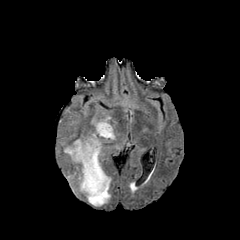
FLAIR magnetic resonance.
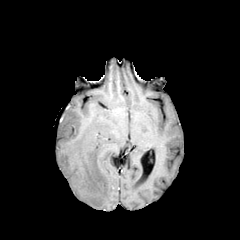
Same slice, T1-weighted MR image.
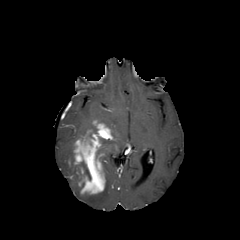
Post-contrast T1-weighted MR image.
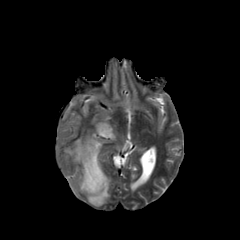
T2-weighted magnetic resonance.
Brain. Image size 240x240.
Non-enhancing tumor core at box(77, 161, 91, 180).
Edema at box(98, 114, 115, 138); box(76, 171, 82, 184); box(64, 141, 75, 164); box(64, 172, 80, 196); box(84, 173, 111, 206).
Enhancing tumor at box(74, 120, 115, 193).